Slice 77 of 155. 240x240.
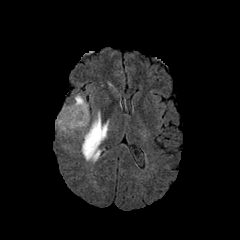
FLAIR MRI.
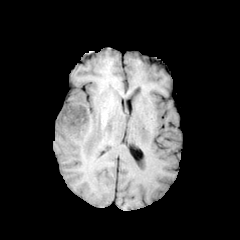
T1-weighted MRI.
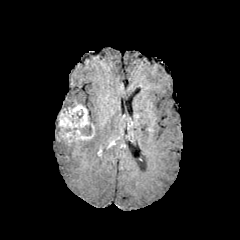
Post-contrast T1-weighted MR image.
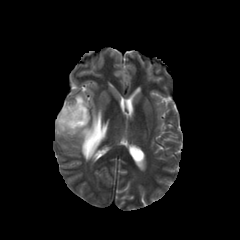
T2-weighted MRI.
{
  "edema": [
    "[79, 110, 109, 163]",
    "[55, 117, 76, 136]",
    "[62, 144, 73, 152]",
    "[62, 93, 90, 121]"
  ],
  "non-enhancing_tumor_core": [
    "[79, 125, 91, 136]"
  ],
  "enhancing_tumor": [
    "[58, 105, 94, 139]"
  ]
}